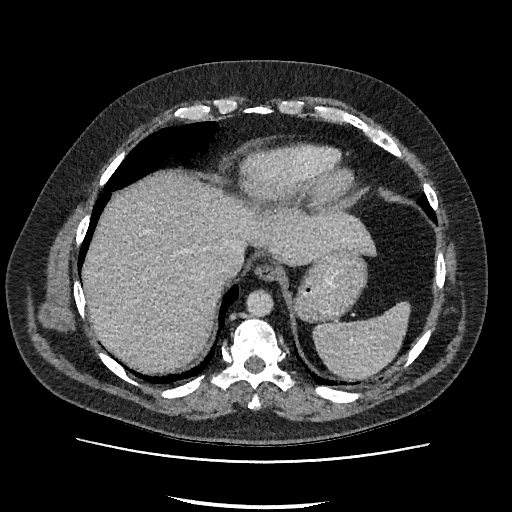
Computed tomography
The liver appears at rect(85, 176, 374, 370).